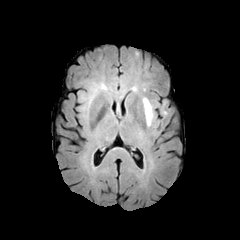
FLAIR MR.
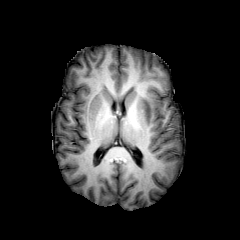
T1-weighted magnetic resonance.
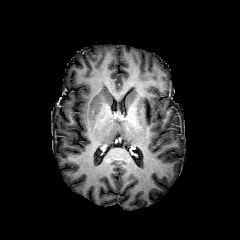
Same slice, post-contrast T1-weighted MR image.
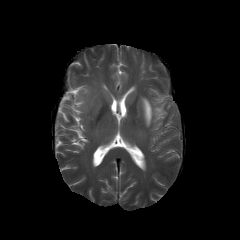
T2-weighted magnetic resonance of the same slice.
Head
Annotated regions:
• edema: bbox(142, 97, 158, 127)